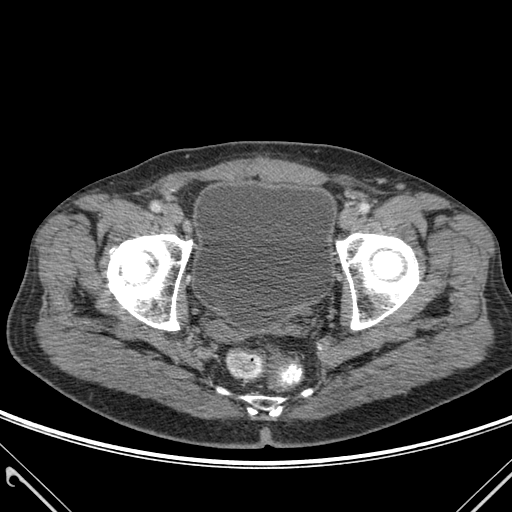
CT scan slice
{"urinary_bladder": ["bbox(194, 185, 333, 319)"], "bone": ["bbox(264, 406, 281, 416)", "bbox(107, 234, 192, 330)", "bbox(336, 233, 418, 329)", "bbox(241, 396, 284, 404)"]}